MR
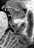

anterior_hippocampus:
  - (x1=9, y1=7, x2=25, y2=18)